Computed tomography. Field of view 422x422 mm. Slice index 70.

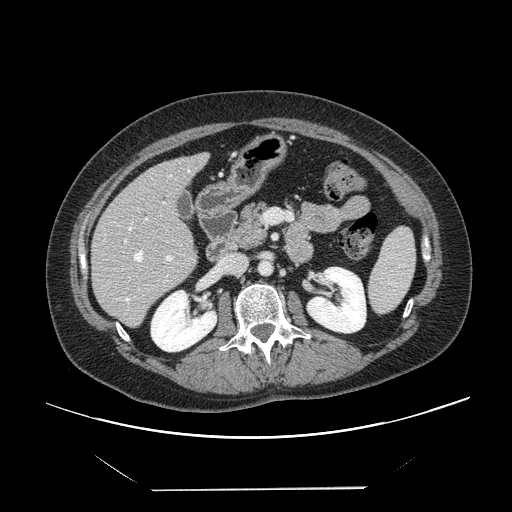

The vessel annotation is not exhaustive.
Findings:
• hepatic vessel: [144,218,148,221], [124,238,127,242], [206,255,243,280], [165,254,173,262], [133,250,143,262], [124,298,130,302], [127,221,133,232], [163,202,165,204]